FLAIR MRI.
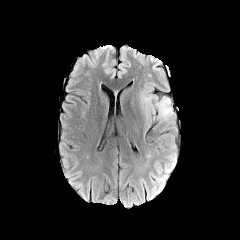
T1-weighted MR.
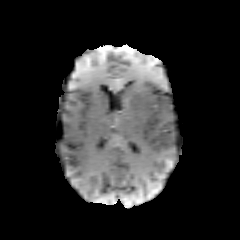
Post-contrast T1-weighted MR image.
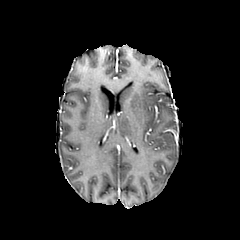
T2-weighted magnetic resonance.
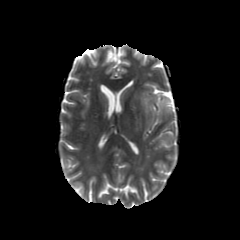
Image size 240x240. Head.
Edema: bounding box [140, 86, 176, 126].